FLAIR magnetic resonance.
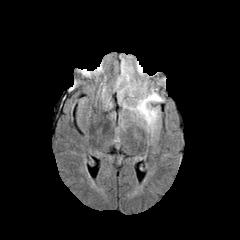
T1-weighted MR image.
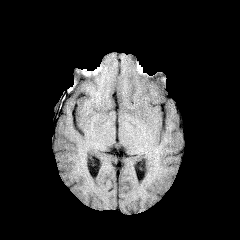
Post-contrast T1-weighted MRI.
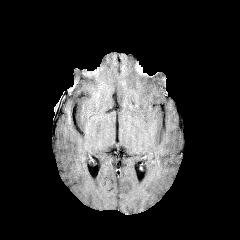
T2-weighted MR image.
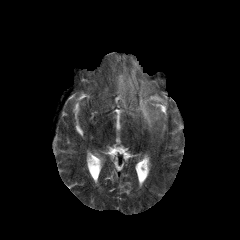
Head | 240x240 px
The edema is located at bbox(117, 64, 163, 130).